FLAIR MR.
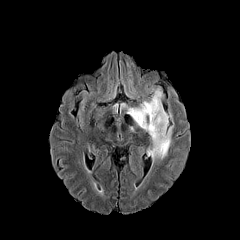
T1-weighted MRI.
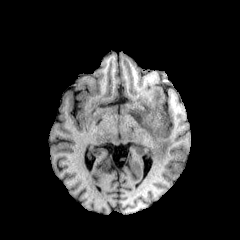
Post-contrast T1-weighted magnetic resonance.
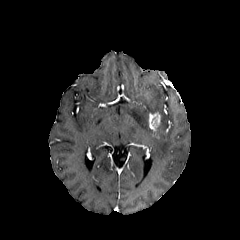
T2-weighted MRI.
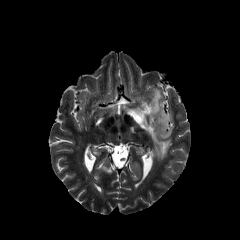
Brain.
non-enhancing tumor core: [x1=150, y1=123, x2=167, y2=136] | enhancing tumor: [x1=148, y1=112, x2=160, y2=130] | edema: [x1=149, y1=122, x2=173, y2=164], [x1=127, y1=88, x2=168, y2=136]